Image size 240x240 | Head | Slice index 71
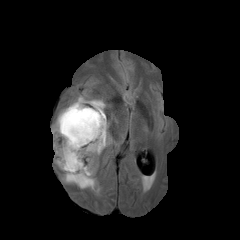
FLAIR magnetic resonance.
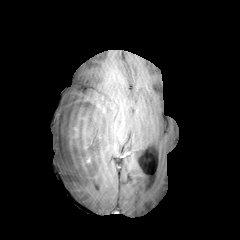
Same slice, T1-weighted MR image.
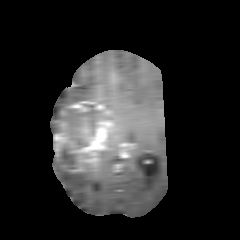
Post-contrast T1-weighted MR.
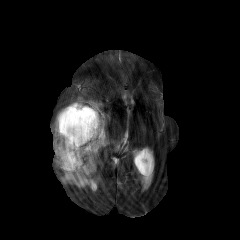
T2-weighted magnetic resonance of the same slice.
Findings:
• edema: 60:166:99:191, 90:99:105:106, 51:95:87:137
• enhancing tumor: 53:101:109:171
• non-enhancing tumor core: 57:108:95:127, 54:145:78:171